CT | 512x512 px

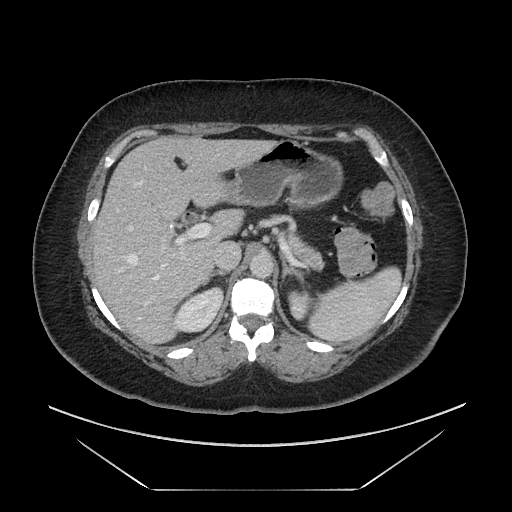

The pancreas appears at 289 234 322 268.